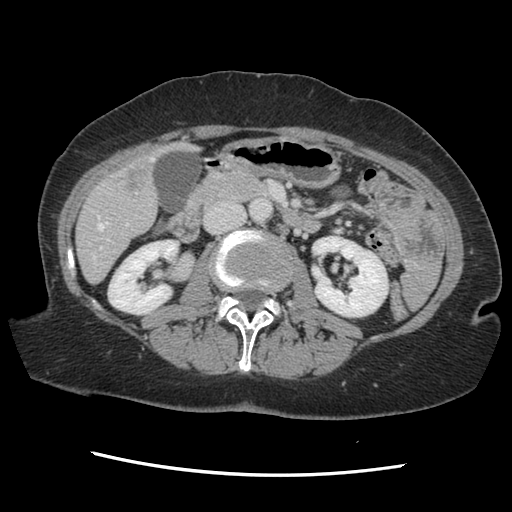 CT scan slice. Liver. 512x512 px.
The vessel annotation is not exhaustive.
Annotated regions:
* liver tumor: bbox(123, 160, 152, 196)
* hepatic vessel: bbox(97, 215, 99, 217); bbox(126, 223, 128, 225); bbox(98, 222, 108, 229); bbox(93, 256, 95, 262); bbox(150, 157, 153, 160)